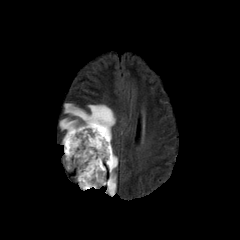
FLAIR magnetic resonance.
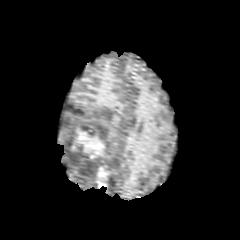
Same slice, T1-weighted MRI.
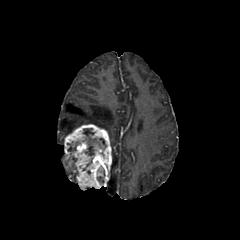
Post-contrast T1-weighted magnetic resonance.
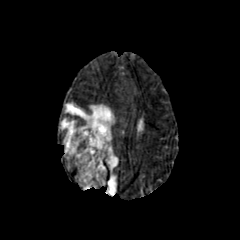
Same slice, T2-weighted MR.
Brain; 240x240
Enhancing tumor — <bbox>62, 123, 112, 190</bbox>.
Edema — <bbox>105, 150, 117, 196</bbox>, <bbox>60, 103, 115, 138</bbox>.
Non-enhancing tumor core — <bbox>82, 161, 94, 175</bbox>.